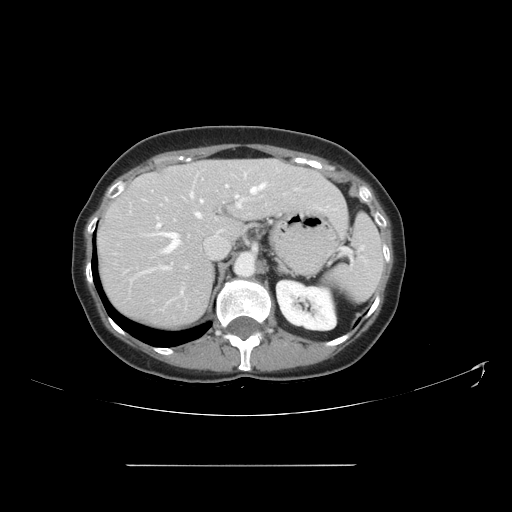

Computed tomography

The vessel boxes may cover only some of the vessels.
Annotated regions:
- hepatic vessel: [235, 195, 246, 207], [186, 266, 187, 267], [157, 223, 160, 227], [159, 265, 170, 269], [225, 184, 228, 187], [200, 199, 203, 202], [195, 212, 201, 217], [250, 183, 265, 193], [190, 192, 193, 197], [139, 267, 156, 274], [180, 288, 183, 295], [145, 233, 154, 236], [159, 233, 179, 253], [244, 173, 246, 177]
- liver tumor: [250, 169, 264, 179]